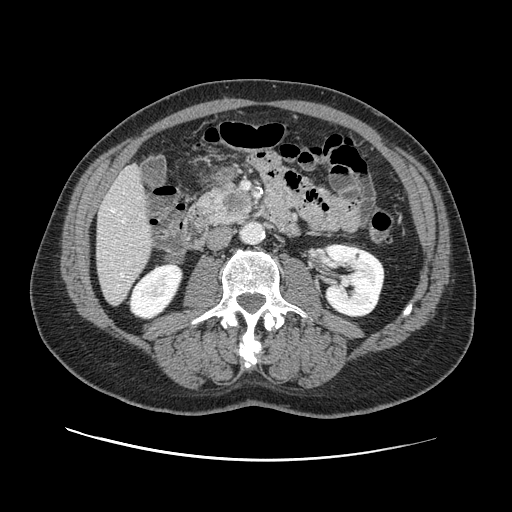
CT slice.
The pancreatic tumor lies within (left=221, top=191, right=249, bottom=211). The pancreas is located at (left=200, top=182, right=253, bottom=226).